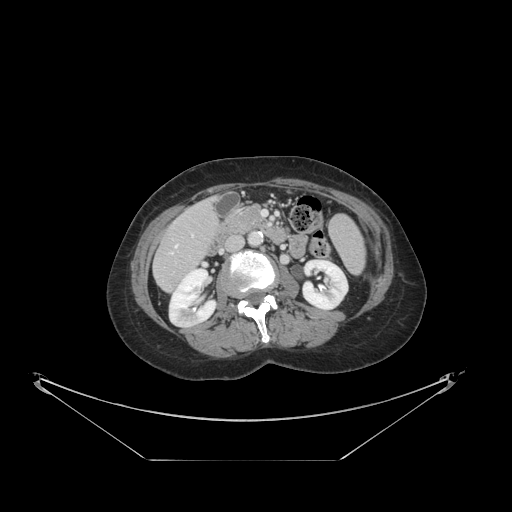
Liver; CT
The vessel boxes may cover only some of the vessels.
hepatic vessel: box(169, 252, 172, 254); box(175, 244, 177, 247)